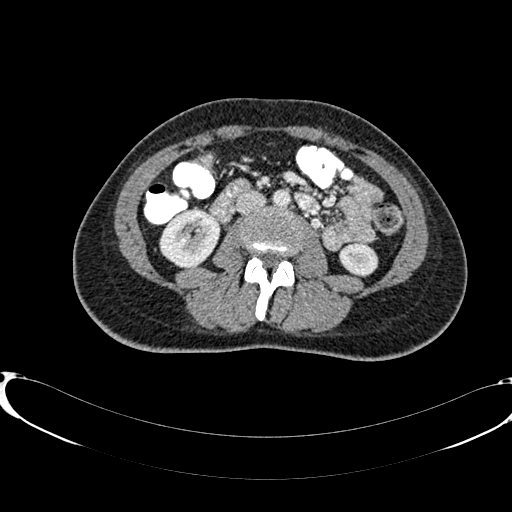 Abdomen, Computed tomography
2 kidney regions are located at (x1=161, y1=211, x2=218, y2=266), (x1=341, y1=245, x2=376, y2=274).